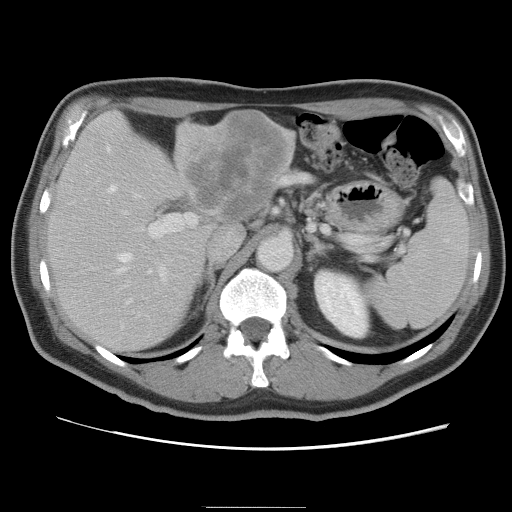 Liver, Image size 512x512, CT scan slice
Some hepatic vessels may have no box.
- hepatic vessel: bbox(134, 193, 138, 195); bbox(148, 212, 196, 236); bbox(148, 269, 151, 272); bbox(137, 313, 139, 314); bbox(109, 185, 115, 190); bbox(159, 267, 165, 279); bbox(126, 299, 131, 302); bbox(116, 252, 131, 272); bbox(106, 146, 109, 150); bbox(123, 210, 126, 213); bbox(120, 322, 123, 326)
- liver tumor: bbox(187, 117, 284, 221)